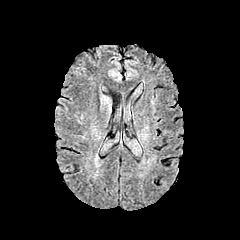
FLAIR MRI.
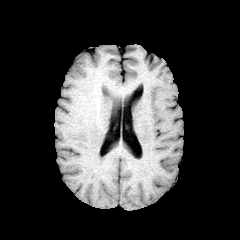
T1-weighted MR.
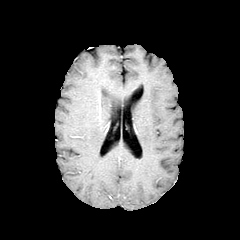
Post-contrast T1-weighted MRI of the same slice.
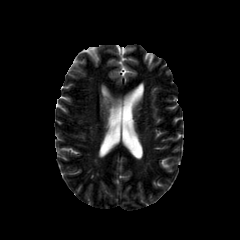
Same slice, T2-weighted magnetic resonance.
Brain
edema: (left=100, top=95, right=111, bottom=115)